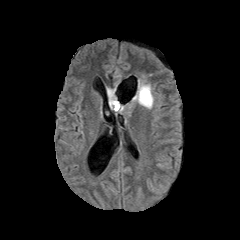
FLAIR MR.
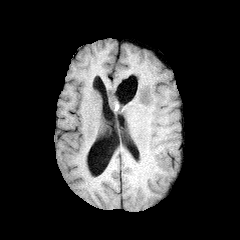
T1-weighted MRI of the same slice.
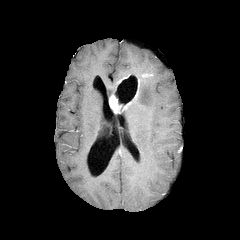
Post-contrast T1-weighted MR image.
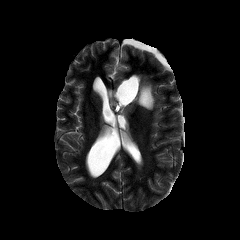
T2-weighted MR image of the same slice.
2 edema regions are bounded by [107,87,123,102], [126,76,160,109]. The enhancing tumor appears at [109,94,121,112].